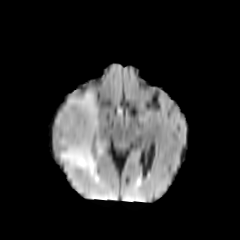
FLAIR magnetic resonance.
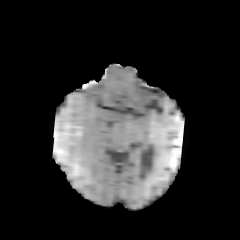
T1-weighted MR.
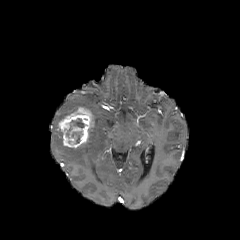
Post-contrast T1-weighted MR image.
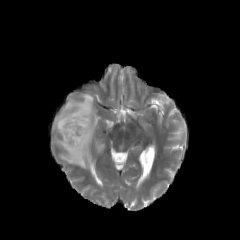
T2-weighted MR image.
Image size 240x240. Brain.
{
  "enhancing_tumor": [
    "[58, 106, 94, 148]"
  ],
  "non-enhancing_tumor_core": [
    "[71, 131, 81, 143]",
    "[67, 119, 84, 137]"
  ],
  "edema": [
    "[53, 92, 103, 180]"
  ]
}